Liver, Computed tomography

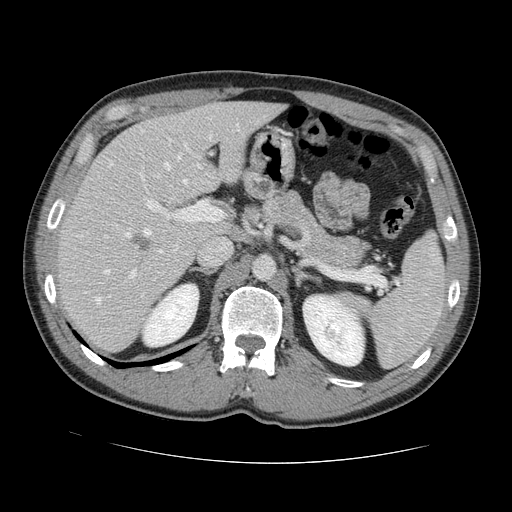
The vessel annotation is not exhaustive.
Findings:
• hepatic vessel (principal 15 of 25): box=[183, 141, 188, 150]; box=[153, 174, 159, 177]; box=[164, 163, 169, 169]; box=[183, 179, 186, 184]; box=[108, 160, 112, 166]; box=[135, 166, 146, 188]; box=[143, 229, 150, 235]; box=[177, 154, 180, 159]; box=[129, 270, 134, 279]; box=[94, 296, 101, 304]; box=[192, 164, 201, 171]; box=[103, 270, 109, 273]; box=[138, 126, 143, 132]; box=[125, 228, 131, 237]; box=[236, 123, 238, 130]
• liver tumor: box=[131, 234, 153, 253]